Slice 508/896 | CT
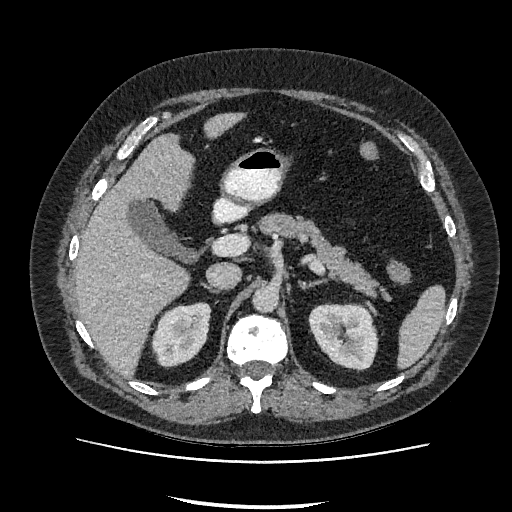

2 kidney regions appear at <box>310,305,376,368</box>, <box>153,304,210,365</box>. 2 liver regions are bounded by <box>207,113,242,137</box>, <box>77,133,193,377</box>.